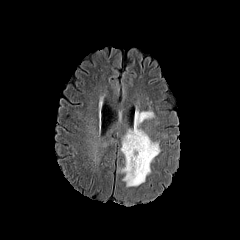
FLAIR MRI.
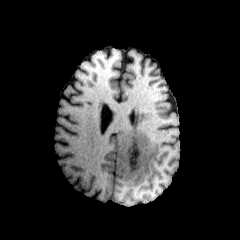
T1-weighted MRI of the same slice.
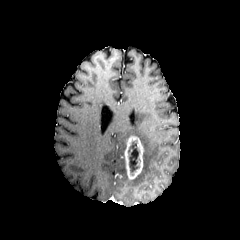
Same slice, post-contrast T1-weighted MR.
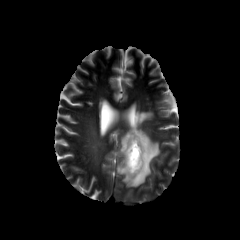
T2-weighted MRI.
enhancing_tumor:
  - [x1=124, y1=136, x2=143, y2=180]
edema:
  - [x1=121, y1=106, x2=159, y2=187]
non-enhancing_tumor_core:
  - [x1=127, y1=141, x2=139, y2=172]